Image width 378 mm, 512x512, CT slice
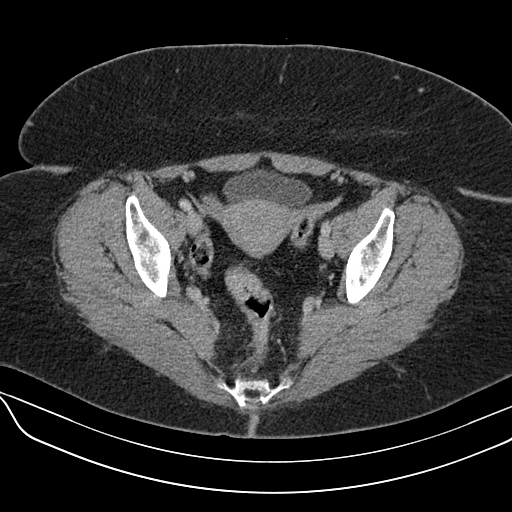
Colon tumor = 225:266:272:303.